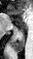

MRI slice. Medial temporal lobe. Image size 33x59. The anterior hippocampus appears at {"x1": 11, "y1": 18, "x2": 12, "y2": 20}. 2 posterior hippocampus regions appear at {"x1": 11, "y1": 33, "x2": 24, "y2": 52}, {"x1": 19, "y1": 31, "x2": 22, "y2": 31}.